FLAIR MR.
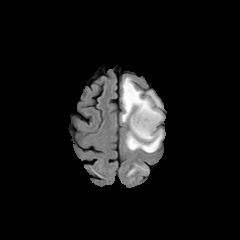
T1-weighted magnetic resonance.
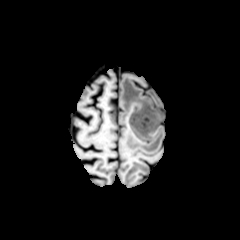
Post-contrast T1-weighted magnetic resonance.
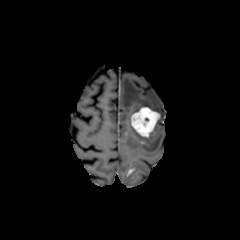
T2-weighted magnetic resonance.
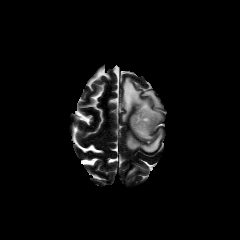
Brain, 240x240 px
3 edema regions are located at [x1=126, y1=128, x2=162, y2=152], [x1=153, y1=108, x2=162, y2=129], [x1=121, y1=77, x2=161, y2=122]. The enhancing tumor is bounded by [x1=130, y1=107, x2=160, y2=138].